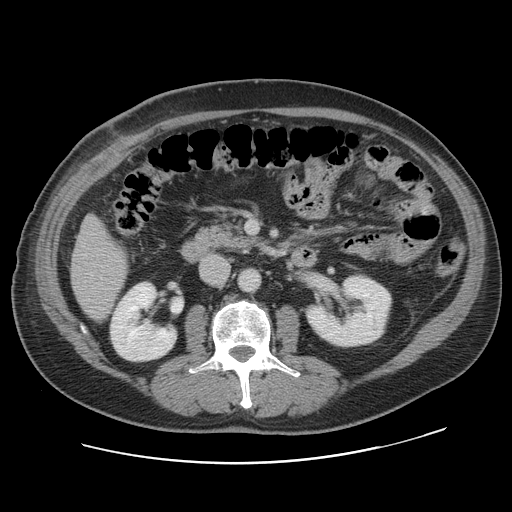
CT slice
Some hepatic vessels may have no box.
Hepatic vessel: [97, 307, 103, 309], [99, 283, 101, 284], [100, 275, 101, 278].